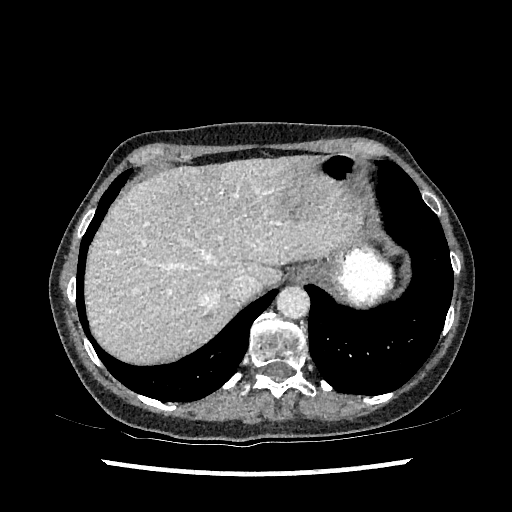

CT slice; Liver
• liver: left=85, top=157, right=362, bottom=361
• focal liver lesion: left=202, top=165, right=219, bottom=181; left=278, top=157, right=325, bottom=222